CT scan slice, Abdomen 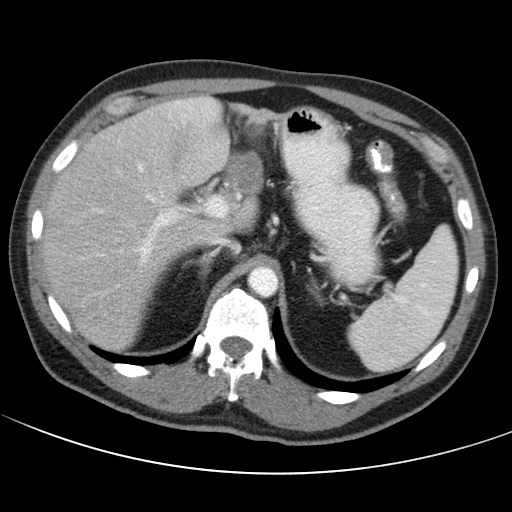 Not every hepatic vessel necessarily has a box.
5 hepatic vessel regions are bounded by 139, 235, 150, 259; 206, 195, 225, 216; 146, 195, 149, 198; 138, 164, 141, 169; 153, 211, 171, 229. The liver tumor is at 225, 156, 261, 197.